Brain, Field of view 240 mm wide, 1.00 mm slice spacing, 240x240
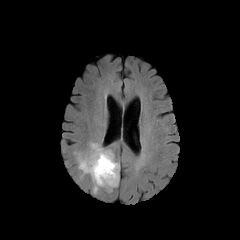
FLAIR MRI.
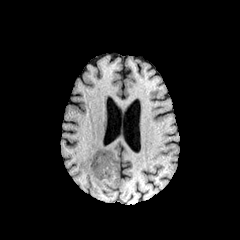
Same slice, T1-weighted MR image.
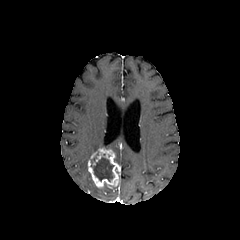
Post-contrast T1-weighted MRI.
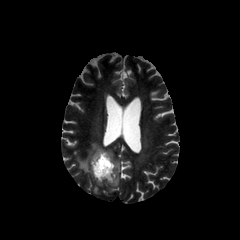
T2-weighted MR.
{
  "enhancing_tumor": [
    "box=[87, 148, 120, 189]"
  ],
  "edema": [
    "box=[73, 142, 101, 178]"
  ],
  "non-enhancing_tumor_core": [
    "box=[90, 157, 114, 182]"
  ]
}